Image width 382 mm. CT slice. Image size 512x512.

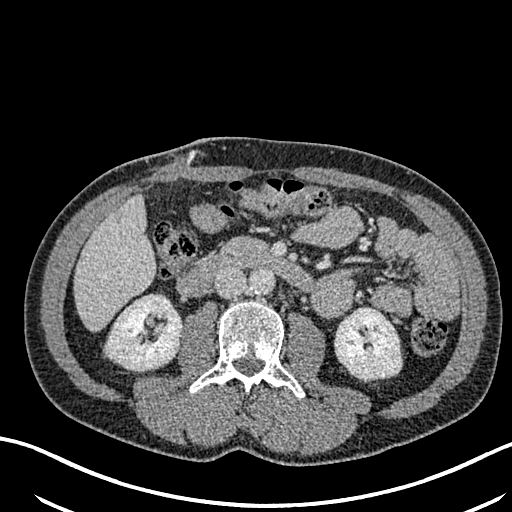

focal_liver_lesion:
  - (115, 210, 127, 221)
liver:
  - (74, 195, 153, 329)
kidney:
  - (108, 295, 181, 370)
  - (335, 308, 401, 378)